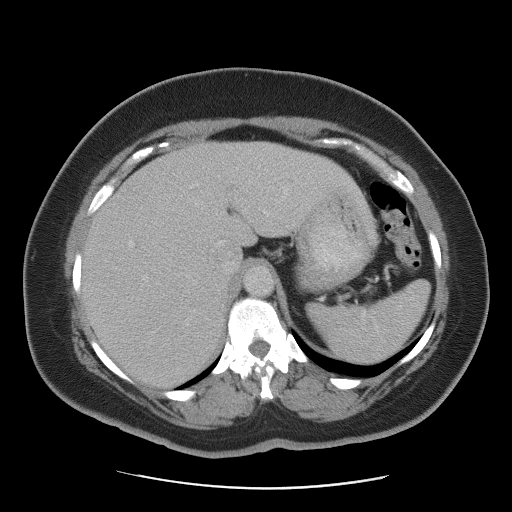
CT slice; 512x512
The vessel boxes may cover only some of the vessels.
Hepatic vessel: [130,241,134,245].